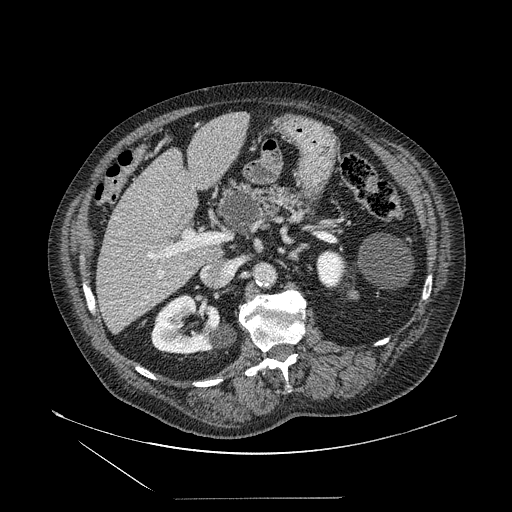
CT scan slice
The pancreatic tumor is bounded by left=222, top=190, right=258, bottom=229. The pancreas is located at left=216, top=180, right=316, bottom=233.